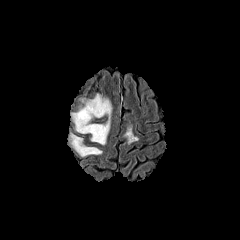
FLAIR magnetic resonance.
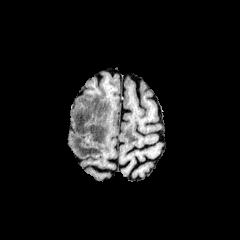
T1-weighted MRI of the same slice.
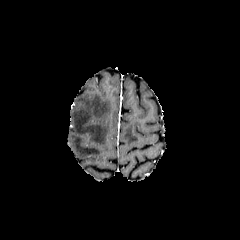
Post-contrast T1-weighted MR.
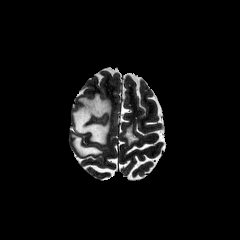
Same slice, T2-weighted MR.
Brain
Findings:
• edema: [70,93,111,144], [68,131,102,156]